MRI | Cardiac | Image size 320x320
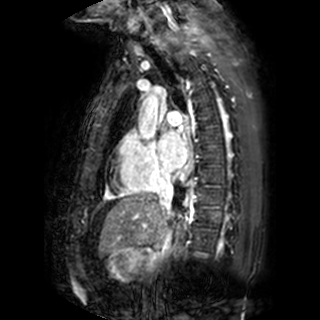

left atrium: l=160, t=131, r=187, b=169